MRI, Slice 18 of 30 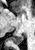 Segmented structures:
- posterior hippocampus: left=8, top=35, right=23, bottom=44